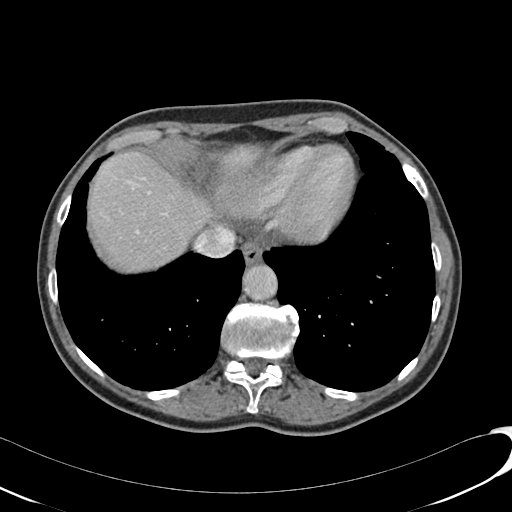
CT
<segmentation>
  <liver>[x1=221, y1=145, x2=257, y2=170], [x1=89, y1=152, x2=220, y2=270]</liver>
</segmentation>